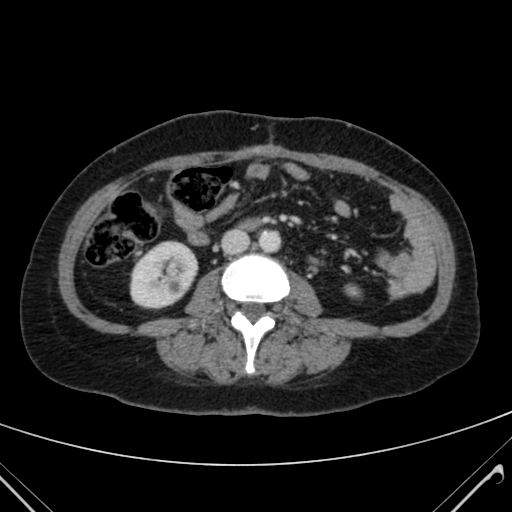

Abdomen; CT scan slice
Kidney — region(132, 243, 196, 306).